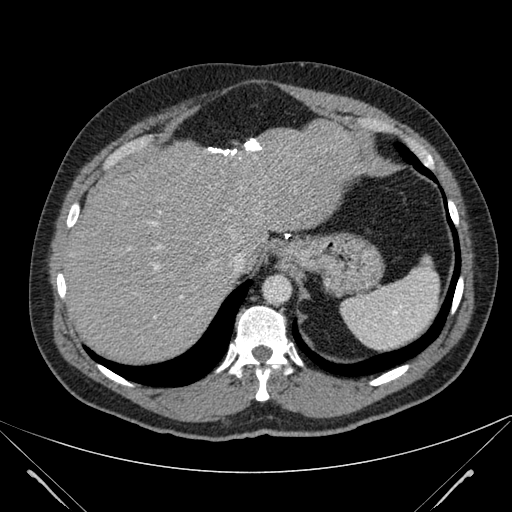
Abdomen. CT scan slice.

Segmented structures:
• liver: (63,120,376,363)